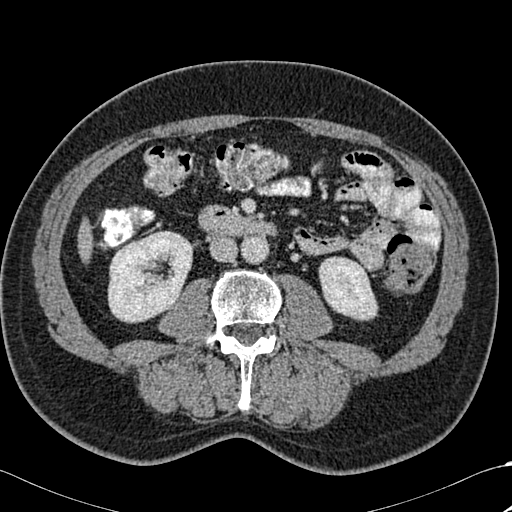

Computed tomography
Liver: [79,232,91,252].
Bone: [207,271,281,409].
Kidney: [108,231,191,321], [319,257,376,318].